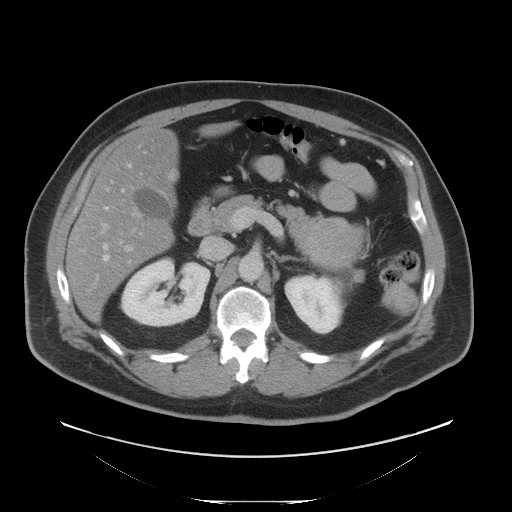

Image size 512x512, CT scan slice

Pancreas — bbox=[276, 205, 325, 264]; bbox=[214, 195, 260, 230]; bbox=[327, 259, 354, 273].
Pancreatic tumor — bbox=[307, 217, 364, 268].